Field of view 365 mm wide, 1.50 mm slice spacing; Slice 211/410; CT image
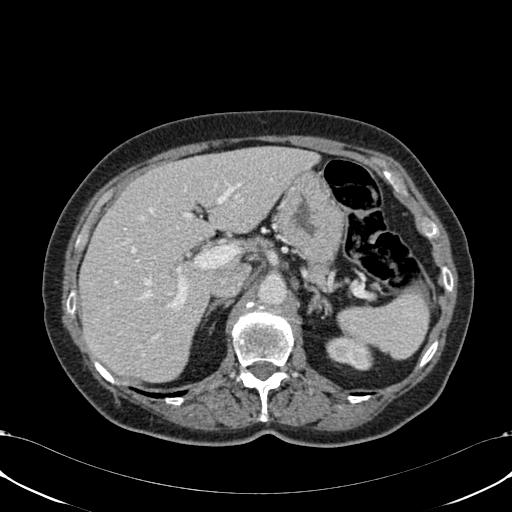 <segmentation>
  <kidney>box(327, 328, 371, 369)</kidney>
  <liver>box(80, 146, 318, 382)</liver>
</segmentation>